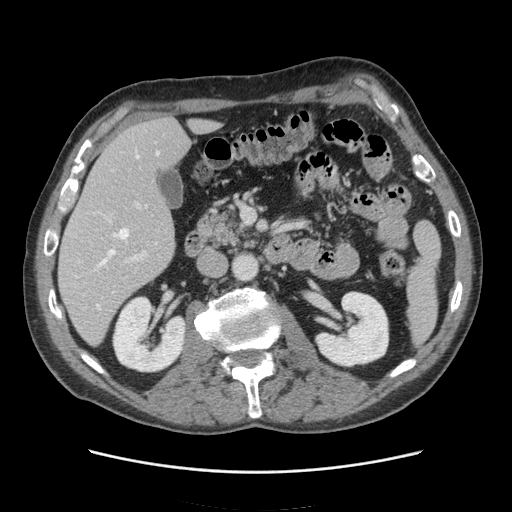 CT slice. • spleen: rect(407, 222, 440, 342)